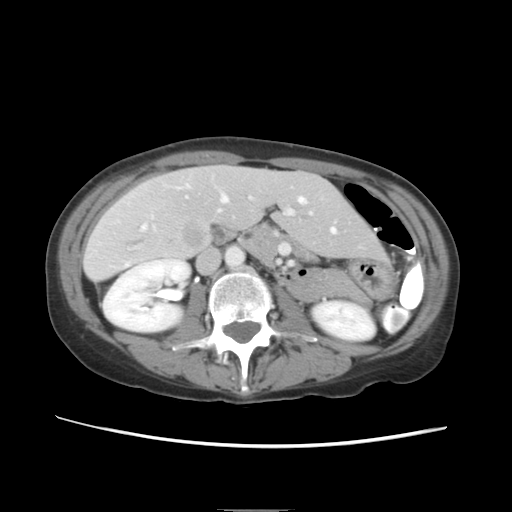
CT scan slice
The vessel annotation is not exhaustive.
Annotated regions:
• hepatic vessel: box=[284, 209, 292, 214]; box=[219, 209, 220, 210]; box=[176, 183, 189, 188]; box=[165, 184, 166, 186]; box=[112, 266, 115, 267]; box=[141, 224, 146, 229]; box=[153, 225, 155, 228]; box=[221, 193, 227, 201]; box=[125, 261, 129, 265]; box=[280, 244, 289, 252]; box=[249, 196, 251, 197]; box=[298, 197, 306, 202]; box=[331, 227, 335, 232]
• liver tumor: box=[182, 221, 208, 249]